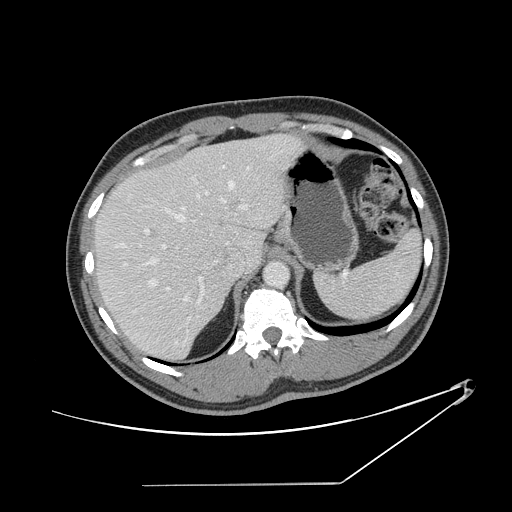

CT. Liver.

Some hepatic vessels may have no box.
partial: true
hepatic_vessel:
  # 15 of 22 shown
  - x1=197, y1=277, x2=204, y2=308
  - x1=144, y1=229, x2=148, y2=232
  - x1=197, y1=195, x2=199, y2=197
  - x1=115, y1=243, x2=124, y2=246
  - x1=149, y1=280, x2=156, y2=286
  - x1=228, y1=182, x2=233, y2=189
  - x1=247, y1=167, x2=250, y2=169
  - x1=240, y1=205, x2=247, y2=209
  - x1=148, y1=258, x2=157, y2=263
  - x1=166, y1=209, x2=184, y2=221
  - x1=220, y1=198, x2=225, y2=202
  - x1=184, y1=295, x2=188, y2=300
  - x1=181, y1=207, x2=185, y2=211
  - x1=192, y1=177, x2=194, y2=180
  - x1=205, y1=192, x2=208, y2=194